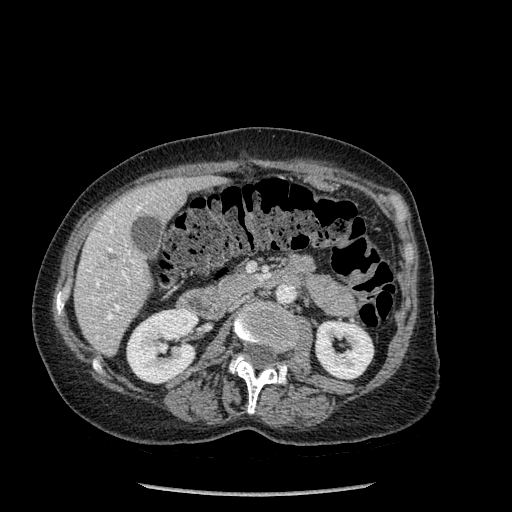

512x512, Liver, CT image

bone:
  - <bbox>93, 361, 101, 372</bbox>
  - <bbox>56, 292, 64, 314</bbox>
  - <bbox>229, 355, 286, 413</bbox>
  - <bbox>234, 301, 298, 352</bbox>
liver:
  - <bbox>74, 176, 227, 354</bbox>
kidney:
  - <bbox>127, 309, 197, 382</bbox>
  - <bbox>316, 322, 373, 378</bbox>